Abdomen. CT slice. 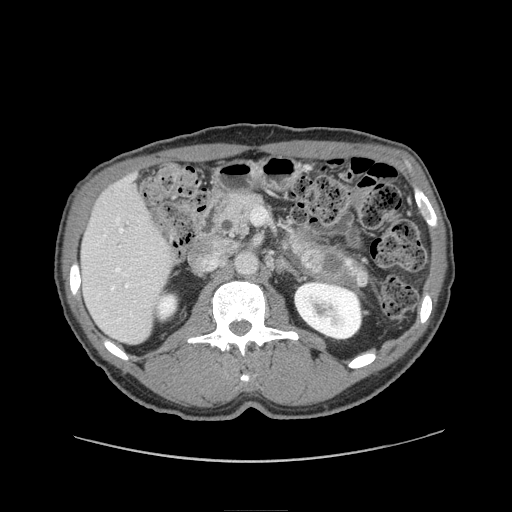 <segmentation>
  <pancreatic_tumor>(x1=322, y1=253, x2=342, y2=273)</pancreatic_tumor>
  <pancreas>(x1=217, y1=193, x2=264, y2=235), (x1=284, y1=233, x2=352, y2=279)</pancreas>
</segmentation>